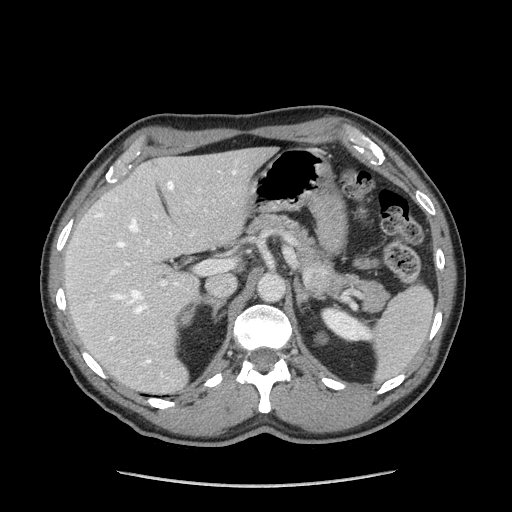
CT slice

pancreatic_tumor:
  - (left=303, top=267, right=325, bottom=290)
pancreas:
  - (left=248, top=214, right=388, bottom=311)